Image size 512x512; Field of view 339 mm wide, 0.80 mm slice spacing; CT image
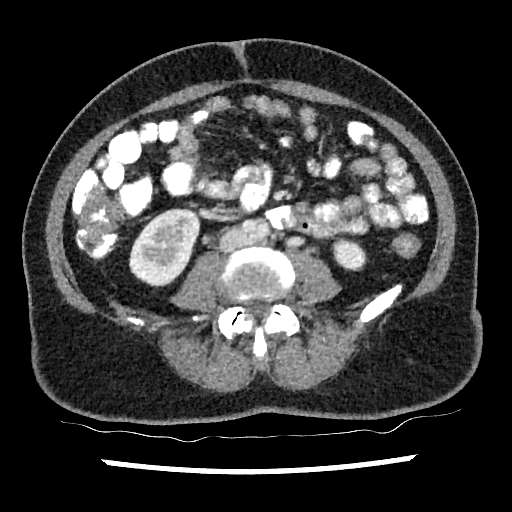
kidney:
  - (left=130, top=210, right=198, bottom=284)
  - (left=336, top=246, right=363, bottom=268)